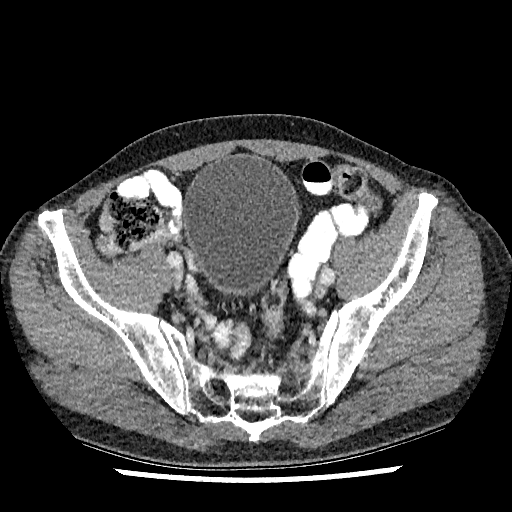
CT slice, Lower abdomen

{
  "urinary_bladder": [
    "l=183, t=157, r=297, b=296"
  ]
}